CT image | Field of view 471x471 mm | Image size 512x512

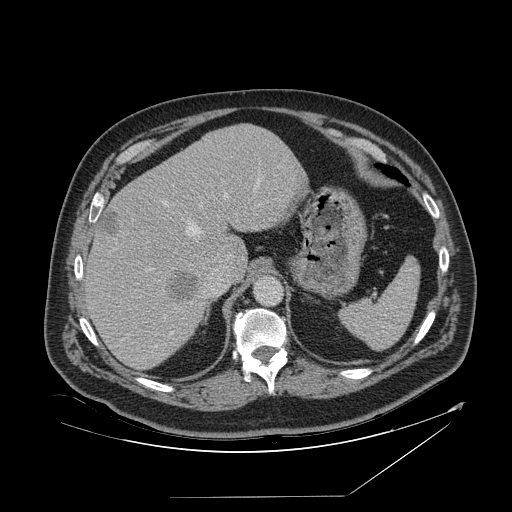
{
  "spleen": [
    "(339,260,420,349)"
  ]
}